Head | Slice 101/155
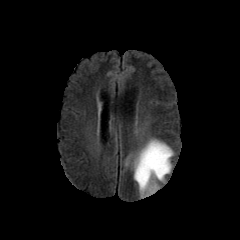
FLAIR MRI.
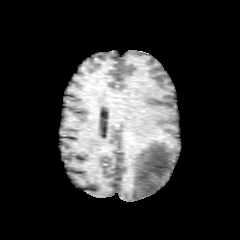
T1-weighted magnetic resonance.
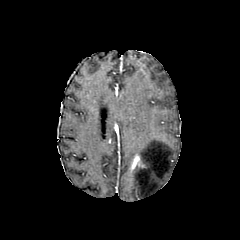
Post-contrast T1-weighted magnetic resonance of the same slice.
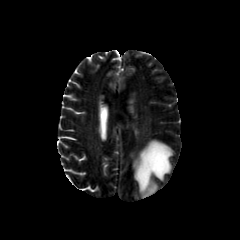
T2-weighted MRI.
Edema — x1=134 y1=139 x2=173 y2=197.
Enhancing tumor — x1=132 y1=155 x2=146 y2=168.